Slice index 68; CT scan slice; 512x512
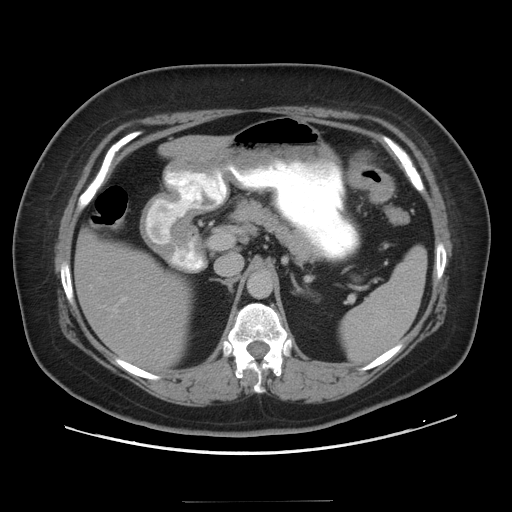

colon_tumor:
  - [348,160,393,202]